MR image | Slice 24 of 36
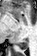 posterior hippocampus: bbox=[17, 40, 28, 49]